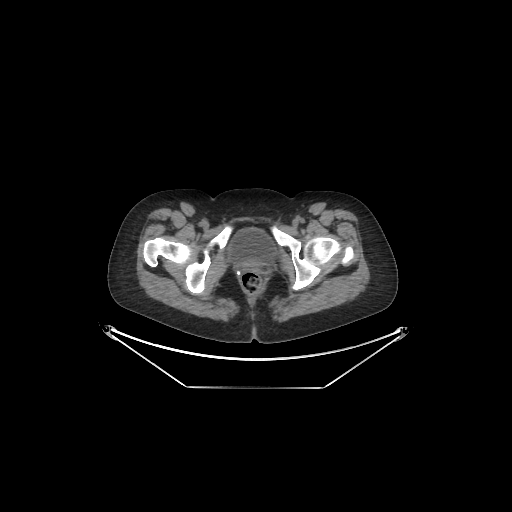 Pelvis, 512x512, Computed tomography
Urinary bladder = (224, 227, 279, 267).